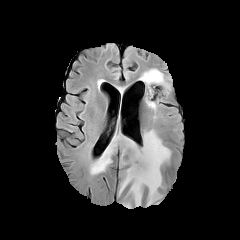
FLAIR MR image.
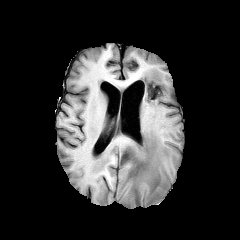
Same slice, T1-weighted MRI.
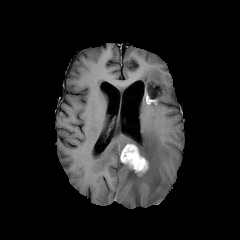
Post-contrast T1-weighted MRI.
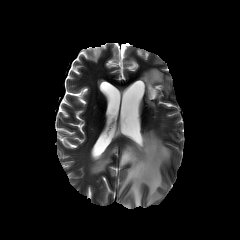
Same slice, T2-weighted MRI.
Brain
Non-enhancing tumor core: 128, 152, 150, 177.
Edema: 90, 130, 171, 208; 140, 69, 163, 85; 146, 96, 155, 107.
Enhancing tumor: 120, 144, 148, 175.